FLAIR MRI.
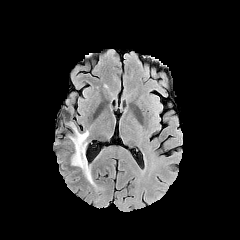
T1-weighted MRI.
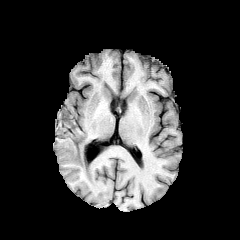
Post-contrast T1-weighted MRI.
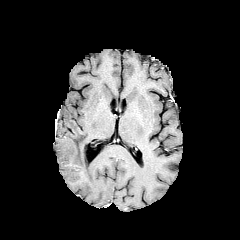
T2-weighted MR image.
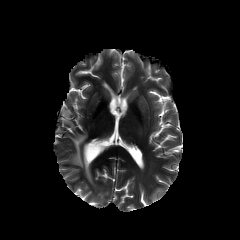
Brain
Findings:
- edema: [68,123,95,186]